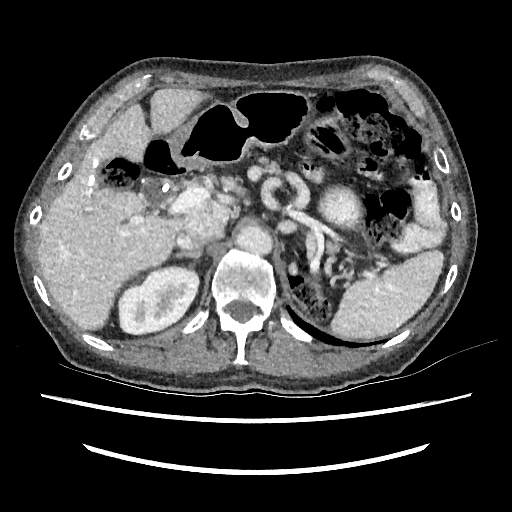 Computed tomography

Kidney — 119:268:198:334.
Liver — 38:89:203:329.